Slice index 51, CT
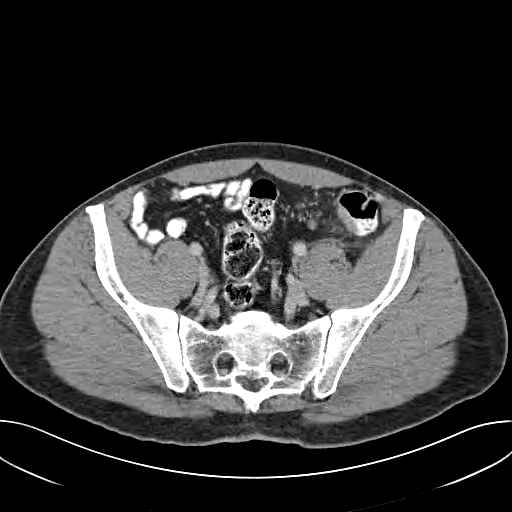

Colon tumor = 337 207 355 231.